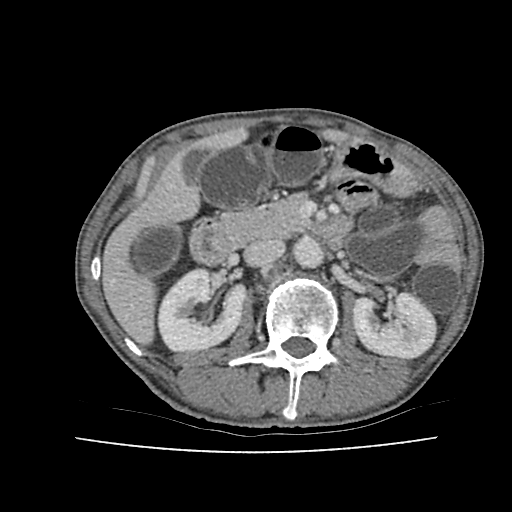

CT scan slice
Segmented structures:
- kidney: {"x1": 159, "y1": 270, "x2": 244, "y2": 350}, {"x1": 354, "y1": 293, "x2": 434, "y2": 357}
- liver: {"x1": 206, "y1": 134, "x2": 242, "y2": 146}, {"x1": 102, "y1": 163, "x2": 193, "y2": 339}, {"x1": 329, "y1": 133, "x2": 344, "y2": 139}